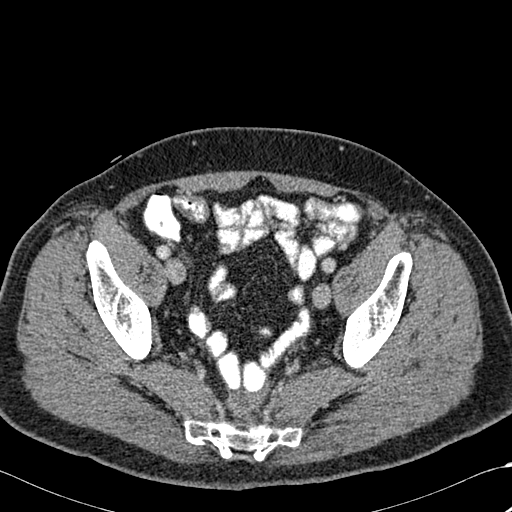 CT image. {
  "bone": [
    "86:241:151:359",
    "185:419:301:460",
    "343:252:412:367"
  ]
}